CT. 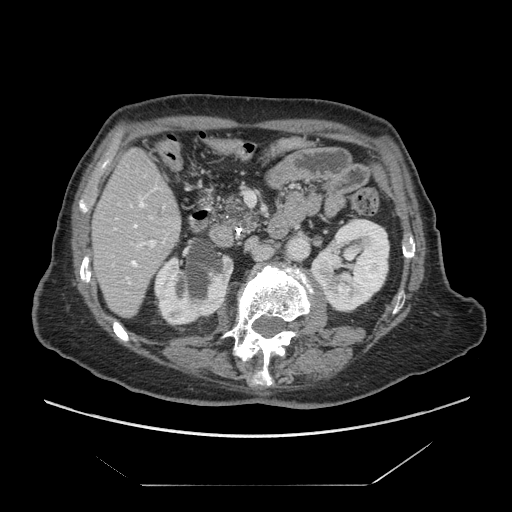 The pancreas lies within 213 194 263 239.